Head, Slice index 38
FLAIR MRI.
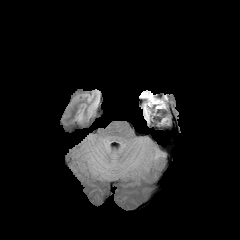
T1-weighted MRI.
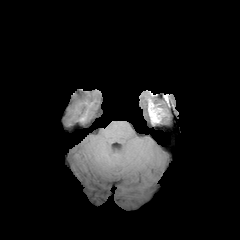
Post-contrast T1-weighted magnetic resonance.
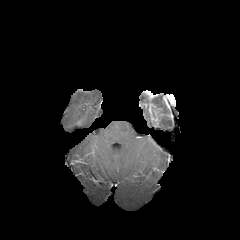
T2-weighted MR.
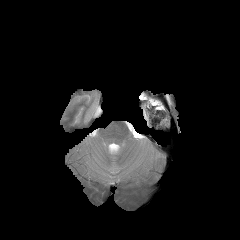
The non-enhancing tumor core appears at rect(142, 98, 160, 112). The edema lies within rect(142, 92, 166, 125).